Slice 82 of 155 | Brain | Field of view 240x240 mm | 240x240 px
FLAIR MR.
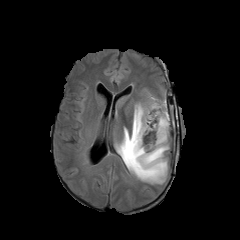
T1-weighted MR image.
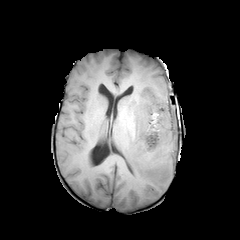
Post-contrast T1-weighted MR image.
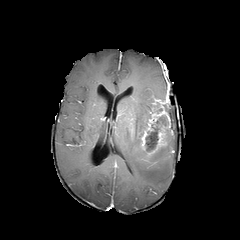
T2-weighted MR image.
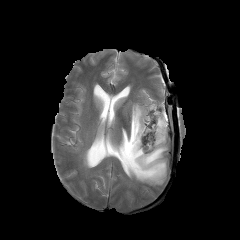
Edema: [116,89,172,185].
Non-enhancing tumor core: [152,100,165,112], [142,112,165,148], [122,143,131,157].